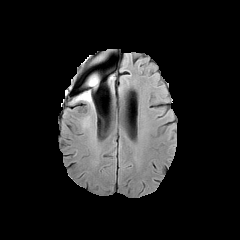
FLAIR MRI.
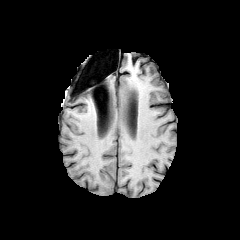
Same slice, T1-weighted MR image.
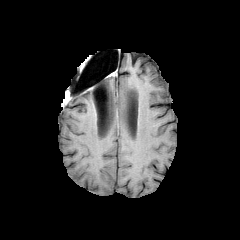
Post-contrast T1-weighted MR image of the same slice.
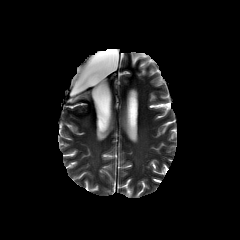
Same slice, T2-weighted MR image.
Brain
{"edema": ["region(73, 75, 99, 108)"]}